FLAIR MR image.
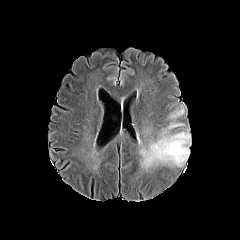
T1-weighted MR image.
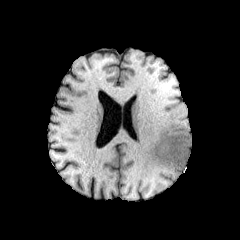
Post-contrast T1-weighted MR.
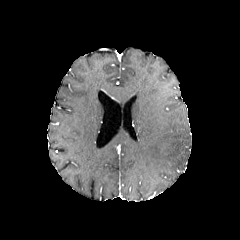
T2-weighted magnetic resonance.
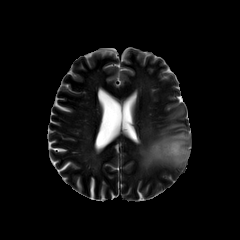
240x240.
Segmented structures:
• edema: <bbox>144, 130, 190, 167</bbox>